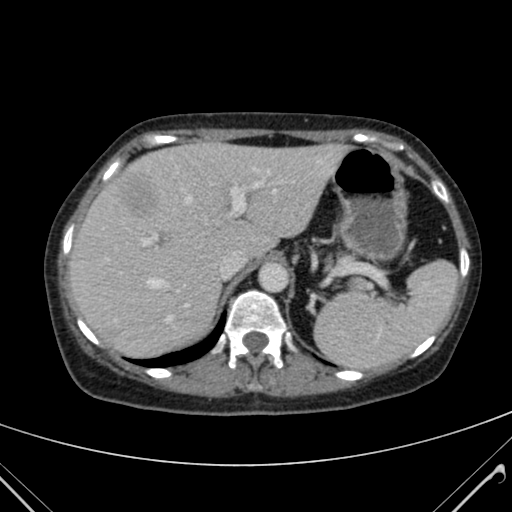
CT scan slice
The liver lesion is bounded by x1=117, y1=173, x2=158, y2=217. The liver appears at x1=70, y1=142, x2=348, y2=356.